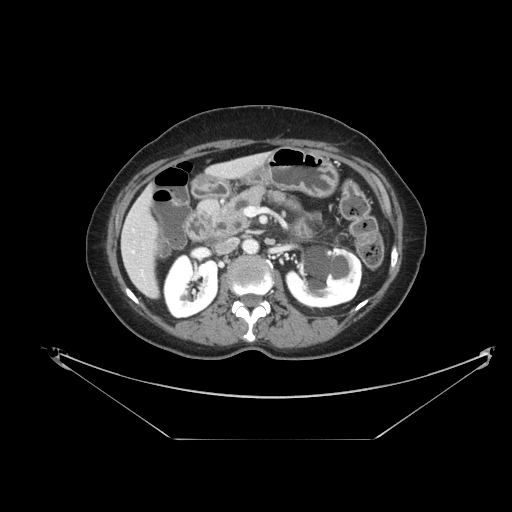

Computed tomography.

Pancreas: rect(200, 186, 301, 234).